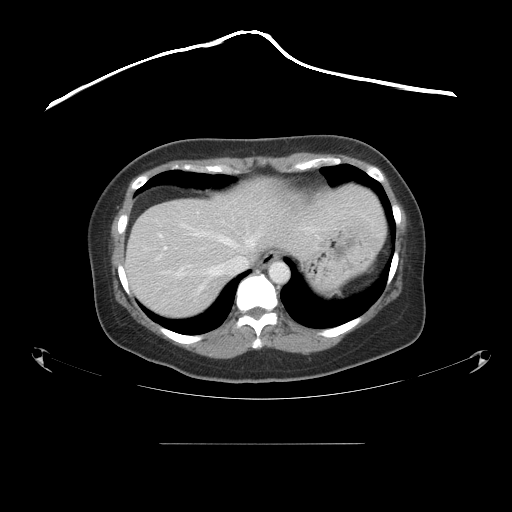 Abdomen | CT scan slice

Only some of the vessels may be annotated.
12 hepatic vessel regions are located at bbox(244, 232, 261, 249); bbox(158, 234, 161, 237); bbox(164, 247, 166, 249); bbox(196, 211, 197, 213); bbox(299, 227, 317, 232); bbox(195, 283, 205, 294); bbox(218, 236, 236, 247); bbox(237, 250, 243, 252); bbox(316, 236, 320, 239); bbox(175, 265, 190, 276); bbox(206, 255, 247, 275); bbox(181, 224, 207, 236).